FLAIR MR.
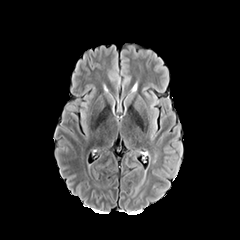
T1-weighted MR.
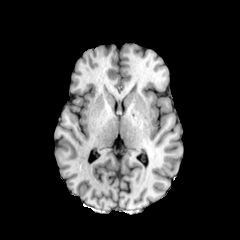
Post-contrast T1-weighted MR image.
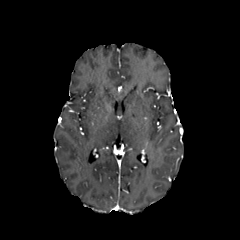
T2-weighted MRI.
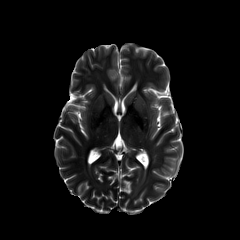
Brain
The edema is located at 151:107:157:132.